240x240.
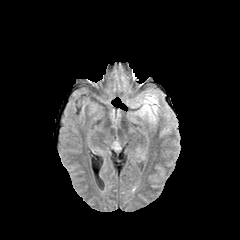
FLAIR MR.
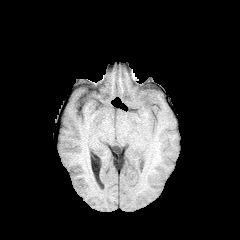
T1-weighted magnetic resonance.
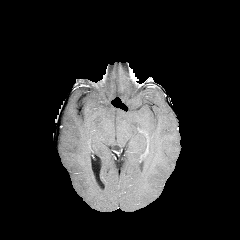
Same slice, post-contrast T1-weighted MR image.
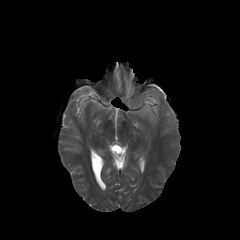
T2-weighted magnetic resonance.
edema: box(133, 90, 158, 121)